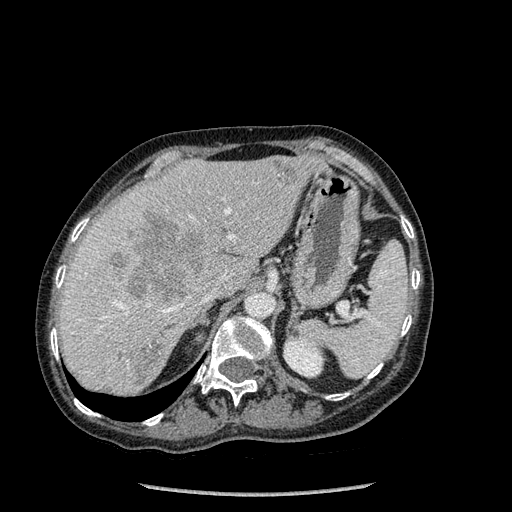 512x512, CT image
Lung at 68,369,194,421.
Hepatic lesion at 110,253,129,277; 273,160,297,184; 118,342,164,384; 125,213,204,301.
Bone at 143,413,163,426; 411,269,419,289; 401,216,413,238; 55,265,66,288; 325,392,349,400; 50,328,58,359; 367,363,382,379; 194,316,272,405; 400,315,411,336; 74,398,100,416; 71,218,88,241.
Kidney at 284,341,322,376.
Liver at 60,155,330,396.